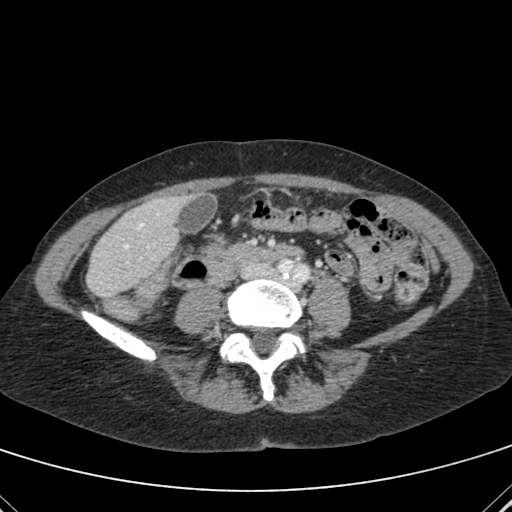 Computed tomography
<segmentation>
  <liver>x1=87, y1=195, x2=190, y2=296</liver>
</segmentation>